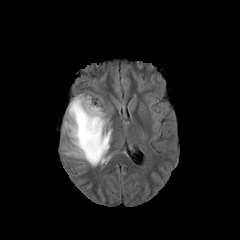
FLAIR MR.
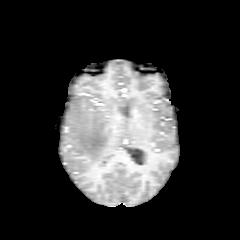
T1-weighted MRI of the same slice.
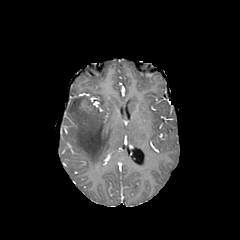
Post-contrast T1-weighted MRI of the same slice.
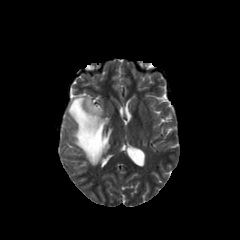
T2-weighted MR.
Edema at (64,95,111,165).